Abdomen; CT scan slice; Slice 34/127 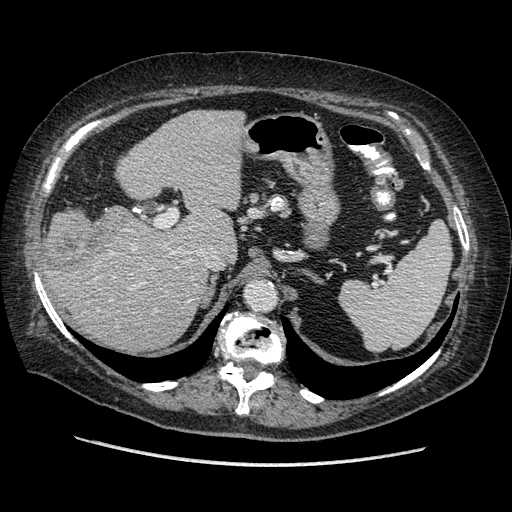
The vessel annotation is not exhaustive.
{"liver_tumor": ["45 212 121 269"]}